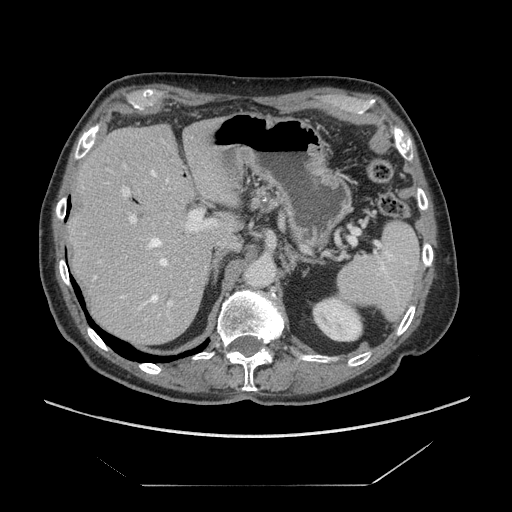
CT image
The pancreas is bounded by rect(248, 187, 268, 212).